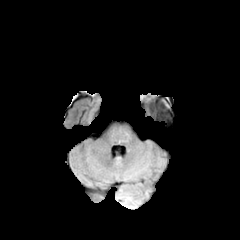
FLAIR MR.
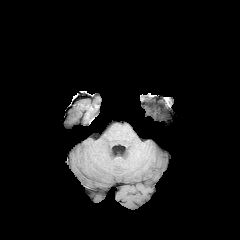
Same slice, T1-weighted MR.
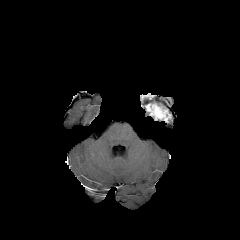
Same slice, post-contrast T1-weighted MR image.
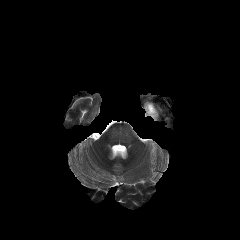
T2-weighted MRI.
240x240. Brain.
Non-enhancing tumor core: (146,106,157,116).